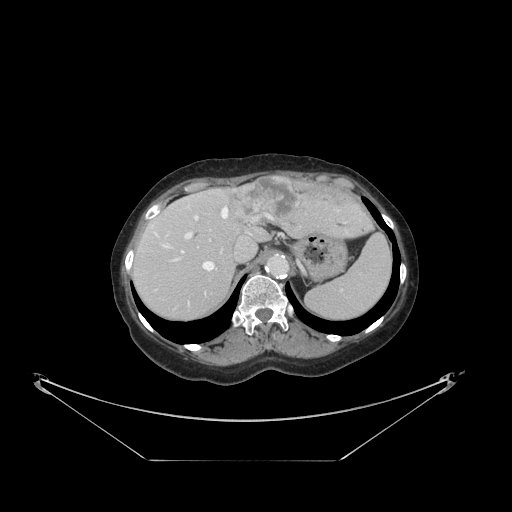 Abdomen | Image size 512x512 | CT slice
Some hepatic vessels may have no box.
10 hepatic vessel regions are bounded by x1=220 y1=207 x2=228 y2=218, x1=181 y1=250 x2=183 y2=252, x1=194 y1=215 x2=198 y2=219, x1=184 y1=232 x2=192 y2=238, x1=154 y1=232 x2=157 y2=235, x1=152 y1=225 x2=152 y2=228, x1=203 y1=261 x2=214 y2=270, x1=172 y1=259 x2=176 y2=260, x1=162 y1=243 x2=169 y2=247, x1=235 y1=244 x2=255 y2=260. The liver tumor is bounded by x1=229 y1=176 x2=298 y2=226.